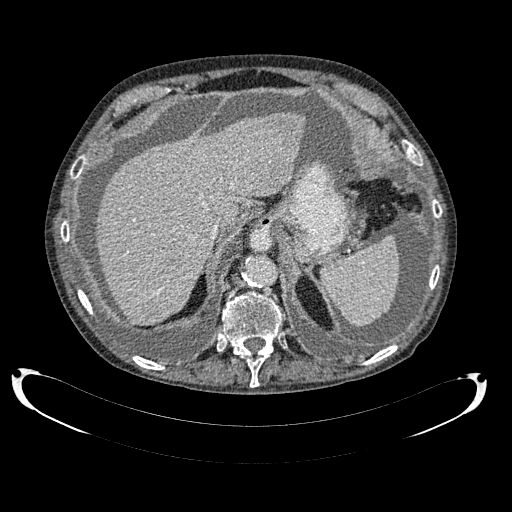
CT slice, 512x512, Liver

4 liver lesion regions are bounded by (168,258,181,266), (129,261,138,273), (273,115,302,148), (145,300,158,318). The liver appears at (96,113,305,324).